FLAIR MR image.
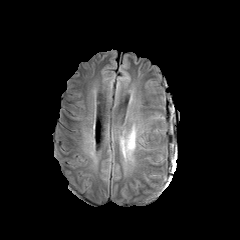
T1-weighted magnetic resonance.
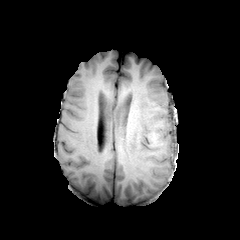
Post-contrast T1-weighted MR image.
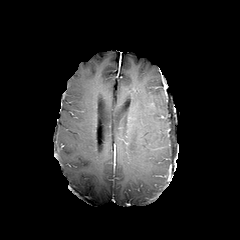
T2-weighted magnetic resonance.
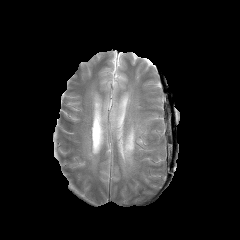
Head. Image size 240x240.
edema:
  - l=119, t=121, r=142, b=161